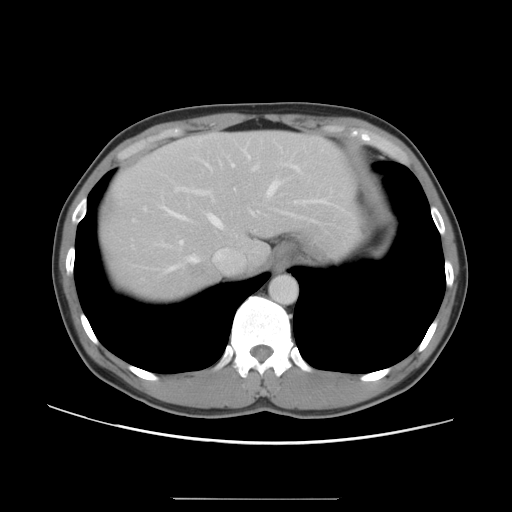

CT image
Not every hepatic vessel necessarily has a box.
Most prominent 15 of 17 hepatic vessel regions: bounding box 267,179,283,197; 287,163,300,171; 187,254,199,262; 207,213,224,228; 161,206,187,219; 179,240,183,243; 251,211,259,214; 243,146,250,157; 343,210,346,212; 251,165,259,171; 283,212,315,221; 175,187,213,200; 303,198,342,209; 295,200,298,203; 165,263,183,272.
Liver tumor: bounding box 192,266,207,276.